Computed tomography; Liver; Image width 411 mm 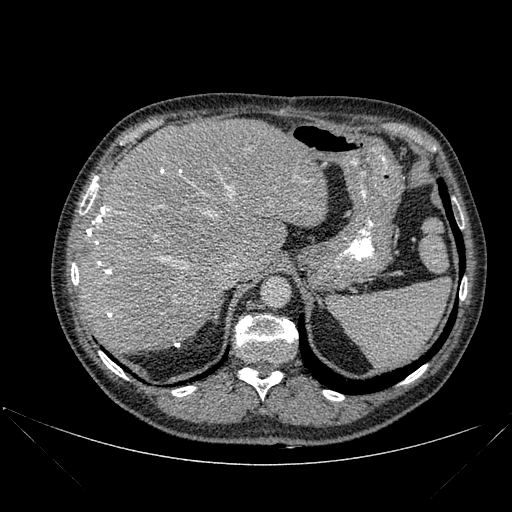 Bone: bounding box l=239, t=368, r=282, b=399; l=71, t=263, r=78, b=284; l=402, t=364, r=427, b=383; l=99, t=351, r=127, b=379; l=236, t=315, r=297, b=361; l=81, t=178, r=97, b=212; l=172, t=386, r=195, b=396; l=323, t=390, r=344, b=400; l=459, t=280, r=466, b=300.
Lung: bounding box l=199, t=358, r=223, b=378; l=298, t=302, r=457, b=394; l=437, t=178, r=465, b=277.
Liver: bounding box l=78, t=119, r=327, b=354.